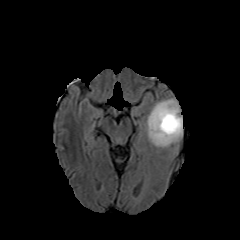
FLAIR magnetic resonance.
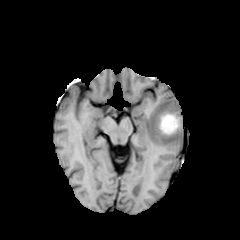
T1-weighted MR.
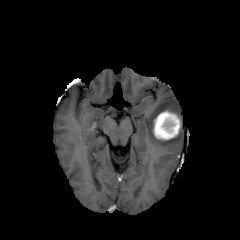
Post-contrast T1-weighted MRI of the same slice.
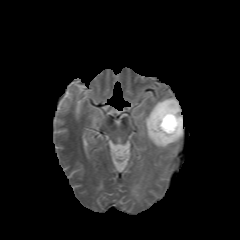
T2-weighted magnetic resonance.
240x240 px; Brain
<segmentation>
  <edema>region(139, 94, 183, 152)</edema>
  <enhancing_tumor>region(160, 113, 179, 135)</enhancing_tumor>
  <non-enhancing_tumor_core>region(151, 100, 179, 137)</non-enhancing_tumor_core>
</segmentation>